FLAIR MR image.
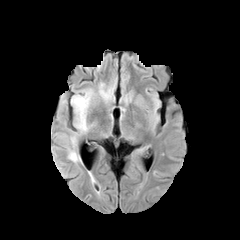
T1-weighted magnetic resonance.
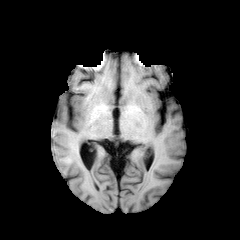
Post-contrast T1-weighted MR image.
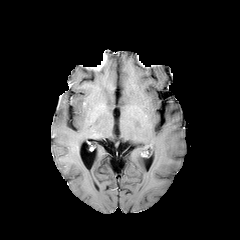
T2-weighted magnetic resonance.
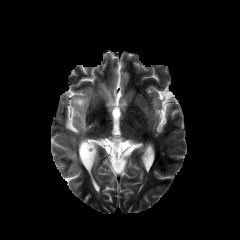
Brain. 240x240.
Edema — 59, 82, 113, 162.